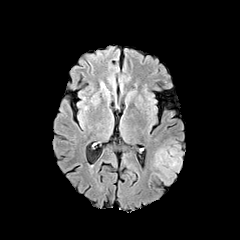
FLAIR MRI.
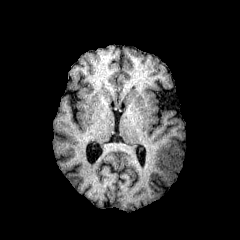
T1-weighted magnetic resonance.
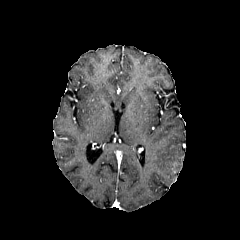
Post-contrast T1-weighted MR.
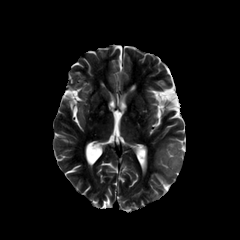
Same slice, T2-weighted magnetic resonance.
Head.
<segmentation>
  <edema>150 138 180 185</edema>
  <non-enhancing_tumor_core>163 143 182 175</non-enhancing_tumor_core>
</segmentation>